Abdomen; Image size 512x512; Computed tomography; Slice 27/61; Field of view 405 mm wide, 5.00 mm slice spacing
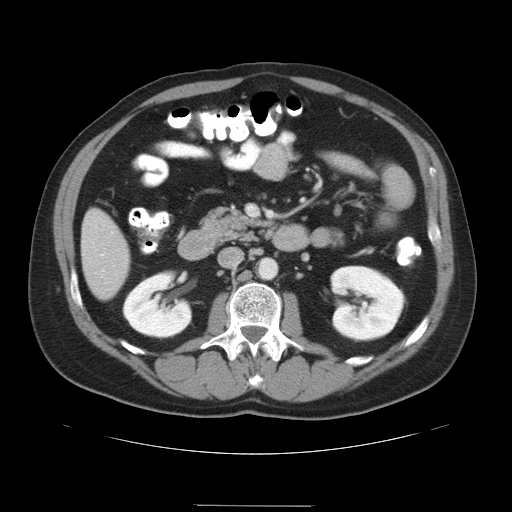 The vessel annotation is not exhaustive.
Findings:
• hepatic vessel: 102, 270, 103, 271; 102, 255, 103, 257; 87, 258, 90, 259; 110, 232, 113, 234